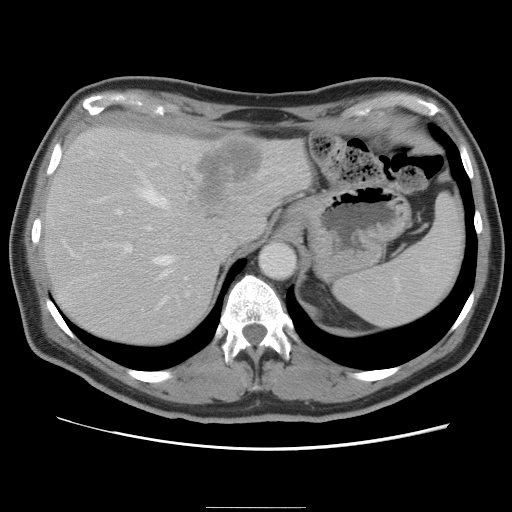

512x512 px. CT scan slice. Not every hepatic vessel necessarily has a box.
{"hepatic_vessel": ["66:245:75:255", "185:277:186:278", "116:209:120:213", "112:243:118:245", "185:291:188:294", "137:172:167:206", "159:296:166:304", "147:226:150:228", "119:152:124:156", "62:239:64:242", "89:151:92:154", "153:254:172:276", "96:197:104:200", "123:243:131:251"], "liver_tumor": ["199:140:261:204"]}